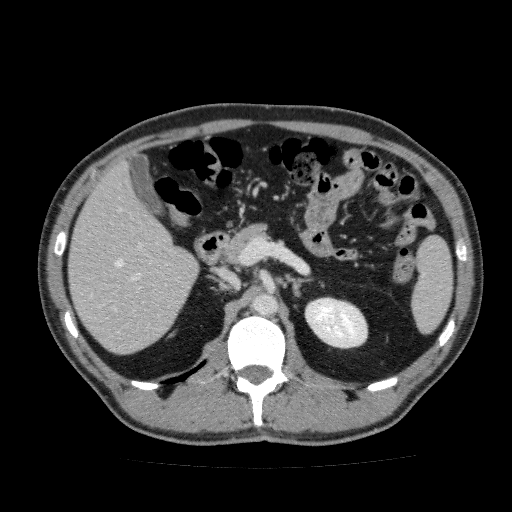

Image size 512x512; CT scan slice

Segmented structures:
• liver: (67, 159, 197, 355)
• kidney: (305, 298, 367, 347)